Head; Slice 59 of 155; Field of view 240 mm wide, 1.00 mm slice spacing
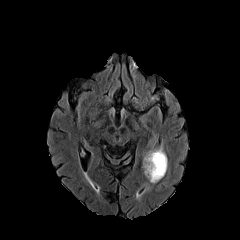
FLAIR MRI.
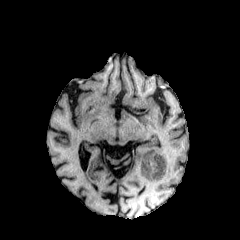
T1-weighted MRI.
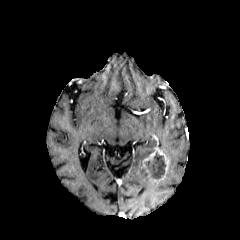
Post-contrast T1-weighted magnetic resonance of the same slice.
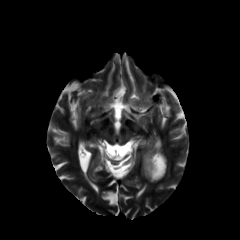
T2-weighted MR.
Segmented structures:
- edema: x1=146, y1=174, x2=164, y2=183
- enhancing tumor: x1=141, y1=147, x2=168, y2=177
- non-enhancing tumor core: x1=146, y1=154, x2=165, y2=178